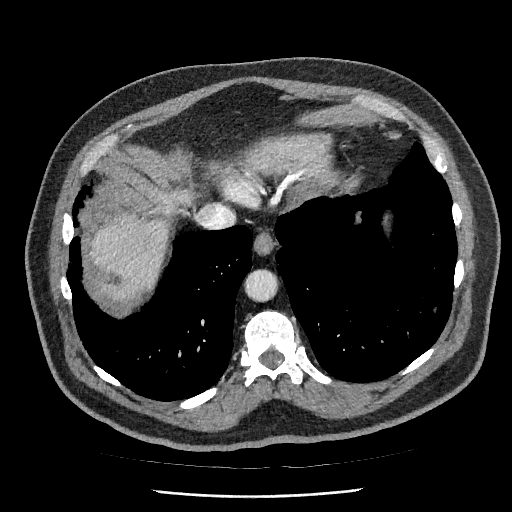

Image size 512x512. Computed tomography. Liver: bounding box bbox=[89, 188, 189, 301].